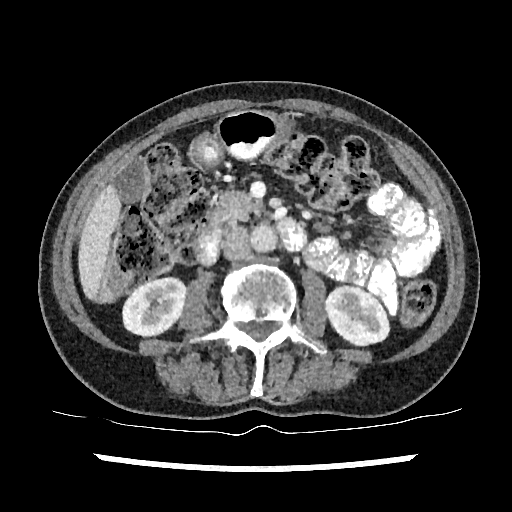
512x512. CT.

Kidney = x1=326 y1=287 x2=388 y2=344, x1=123 y1=279 x2=185 y2=335.
Liver = x1=80 y1=188 x2=119 y2=298.